CT slice. Field of view 385x385 mm. Abdomen. Slice index 363.

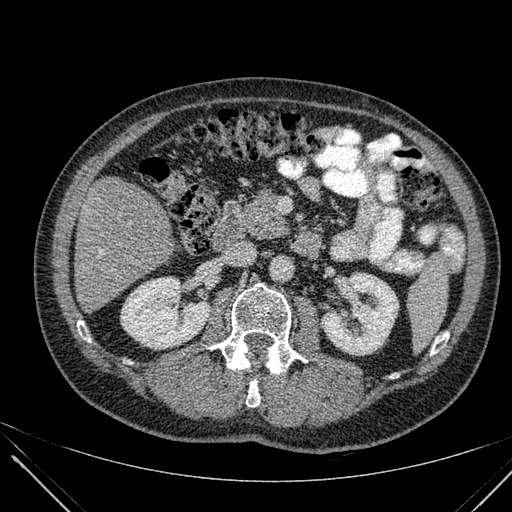
Annotated regions:
* kidney: [322, 273, 398, 354], [121, 277, 209, 348]
* liver: [73, 177, 179, 312]